Image width 36 mm | MR | Image size 36x50 | Slice index 11
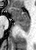
anterior hippocampus: rect(8, 7, 30, 22) | posterior hippocampus: rect(17, 23, 29, 31)